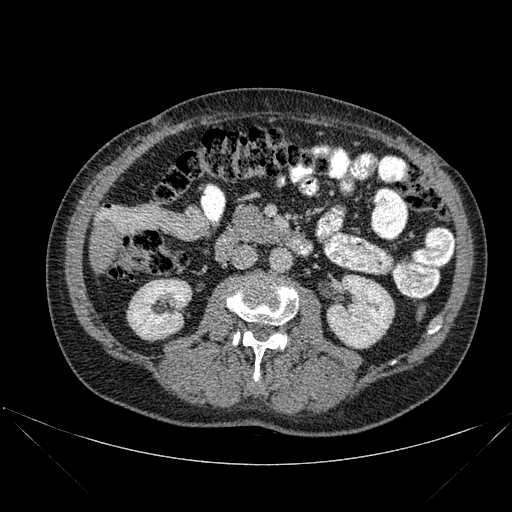 CT

2 bone regions are located at region(227, 281, 298, 325); region(232, 330, 293, 386). 2 kidney regions are located at region(127, 279, 191, 339); region(327, 275, 393, 348). The liver is bounded by region(89, 221, 123, 272).